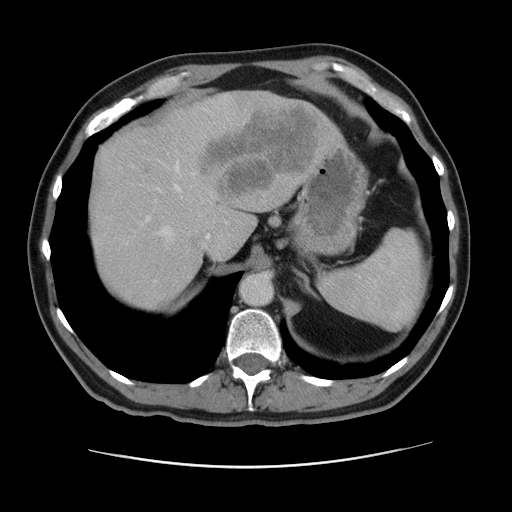

CT, Liver
liver: x1=90 y1=92 x2=329 y2=311 | hepatic lesion: x1=198 y1=104 x2=320 y2=199